Computed tomography; Image size 512x512 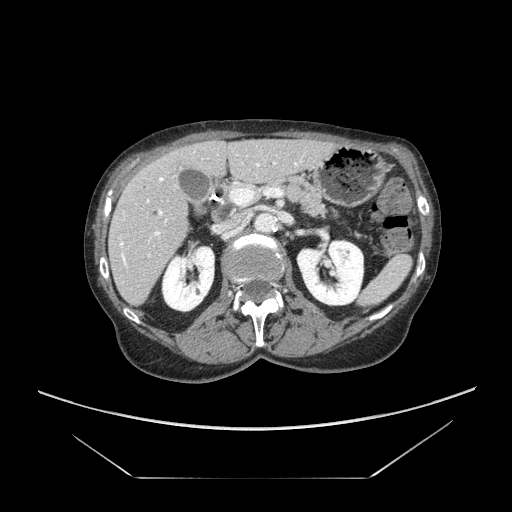
Pancreas at box=[263, 174, 333, 222].